Brain
FLAIR MR image.
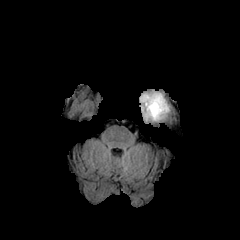
T1-weighted magnetic resonance.
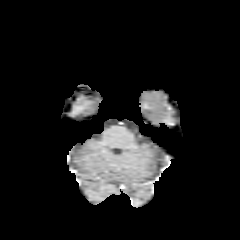
Post-contrast T1-weighted MR.
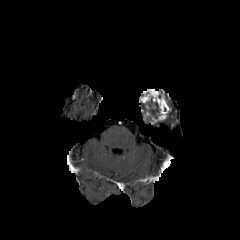
T2-weighted magnetic resonance.
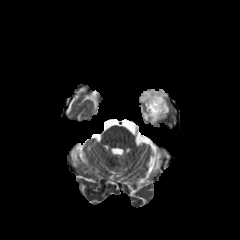
Findings:
• non-enhancing tumor core: rect(146, 100, 159, 118)
• enhancing tumor: rect(140, 91, 170, 121)